CT image | Image size 512x512 | Abdomen
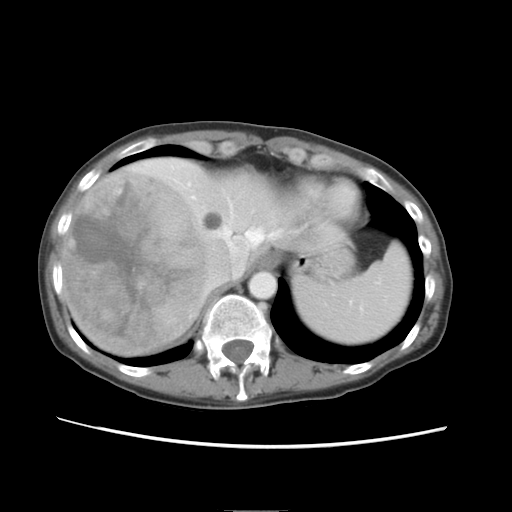
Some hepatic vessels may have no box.
<segmentation>
  <hepatic_vessel>218,227,262,278; 192,196,194,197; 188,183,189,185</hepatic_vessel>
  <liver_tumor>63,170,210,356</liver_tumor>
</segmentation>